Slice 98/155. Head.
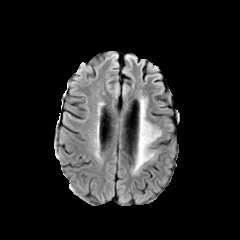
FLAIR magnetic resonance.
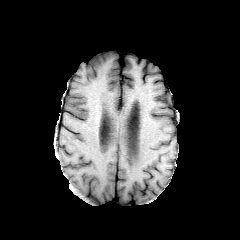
Same slice, T1-weighted MR.
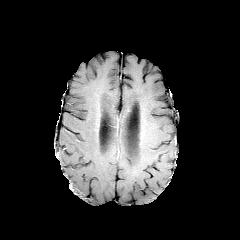
Same slice, post-contrast T1-weighted MR image.
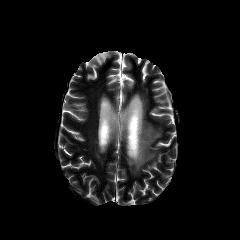
T2-weighted MRI.
Edema = (x1=134, y1=99, x2=161, y2=171).